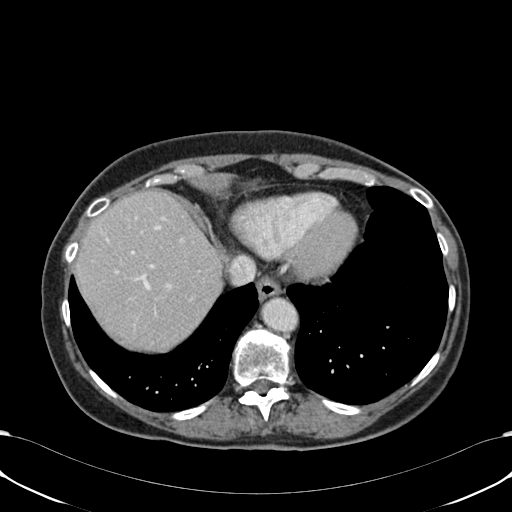 CT image. 512x512. Abdomen.

{"liver": ["left=76, top=191, right=223, bottom=349"]}